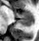 MRI slice | 39x41 px | Medial temporal lobe
Segmented structures:
* anterior hippocampus: box=[15, 11, 32, 18]
* posterior hippocampus: box=[17, 19, 32, 25]